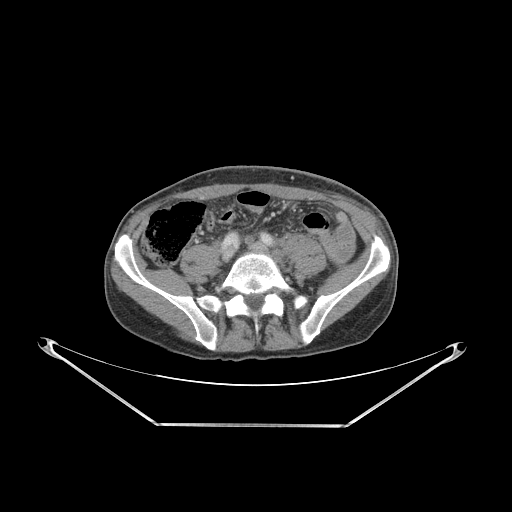 Image size 512x512; CT scan slice
Bone — left=222, top=253, right=289, bottom=315; left=295, top=295, right=306, bottom=307; left=301, top=236, right=389, bottom=343; left=115, top=235, right=216, bottom=349; left=197, top=296, right=221, bottom=311.